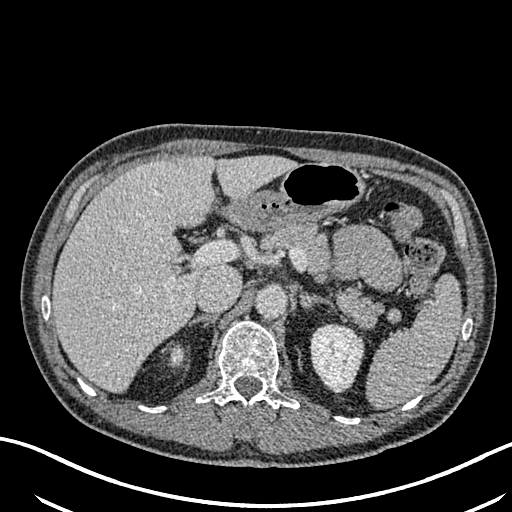 512x512. CT slice.

Annotated regions:
- liver: [53,156,296,391]
- kidney: [311,325,362,391], [173,350,181,361]